Hippocampus. MRI slice.
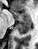
posterior hippocampus: 16 21 30 35 | anterior hippocampus: 12 11 14 12, 14 11 30 21